FLAIR magnetic resonance.
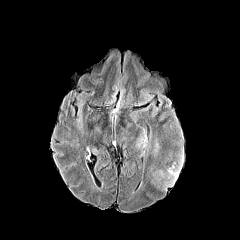
T1-weighted MR image.
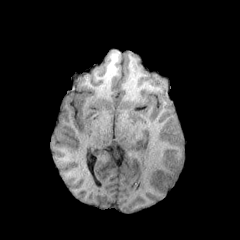
Post-contrast T1-weighted MR image.
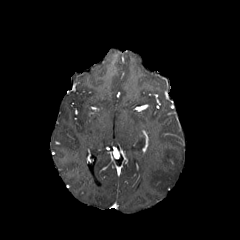
T2-weighted MRI.
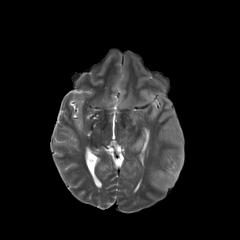
edema:
  - 167 153 183 179
  - 151 143 160 157